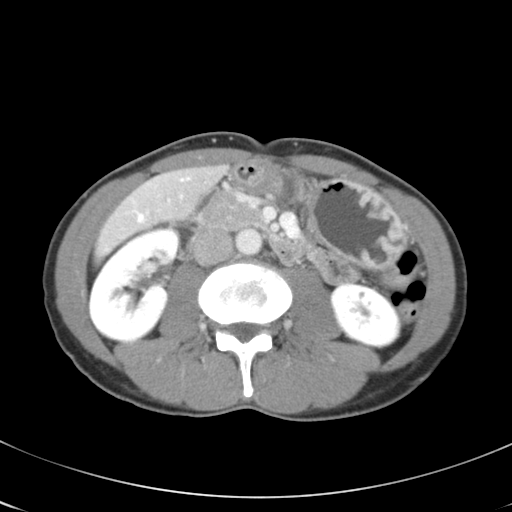

Liver | CT slice
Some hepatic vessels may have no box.
hepatic vessel: <bbox>182, 178, 188, 180</bbox>, <bbox>138, 214, 143, 221</bbox>, <bbox>181, 195, 182, 196</bbox>